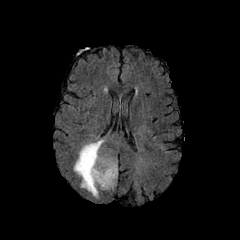
FLAIR MRI.
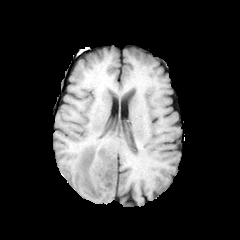
T1-weighted magnetic resonance of the same slice.
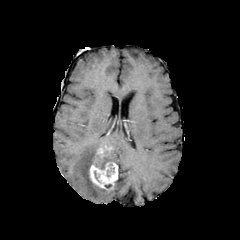
Post-contrast T1-weighted MR.
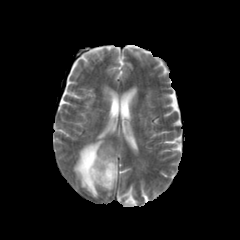
Same slice, T2-weighted MR image.
Annotated regions:
- edema: (left=73, top=139, right=103, bottom=197)
- enhancing tumor: (left=89, top=147, right=117, bottom=189)